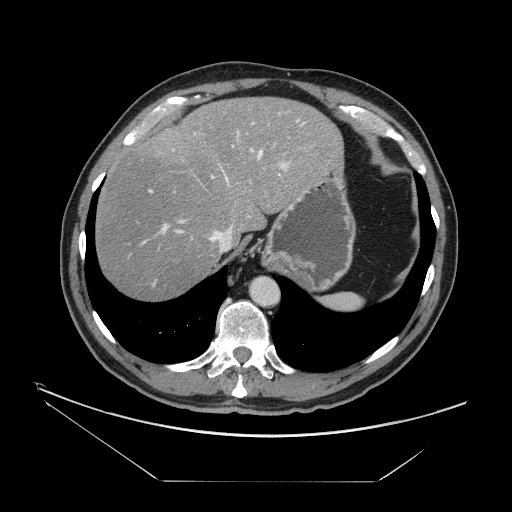 CT image | Image size 512x512

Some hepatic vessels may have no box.
8 hepatic vessel regions are located at 211, 232, 220, 240; 229, 228, 230, 231; 281, 164, 287, 170; 163, 224, 166, 231; 224, 175, 227, 180; 237, 131, 238, 133; 258, 151, 261, 158; 251, 149, 252, 151.